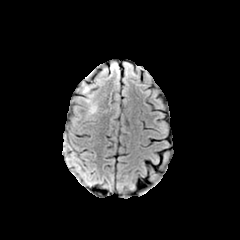
FLAIR MRI.
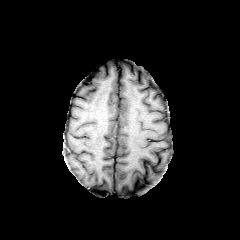
T1-weighted magnetic resonance.
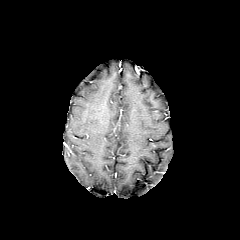
Post-contrast T1-weighted magnetic resonance.
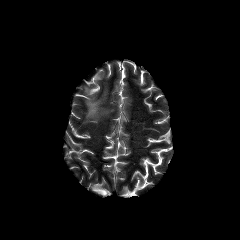
T2-weighted MR.
Head, 240x240
Edema: bounding box [x1=89, y1=104, x2=97, y2=113].